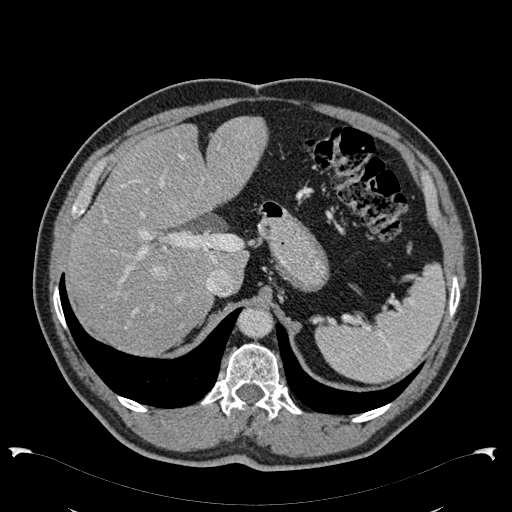
512x512 px | Abdomen | Computed tomography
{
  "liver": [
    "x1=69 y1=117 x2=267 y2=352"
  ]
}